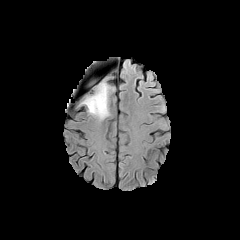
FLAIR MR image.
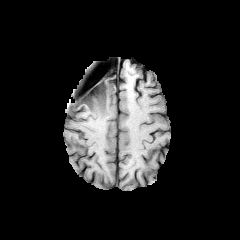
T1-weighted MR image.
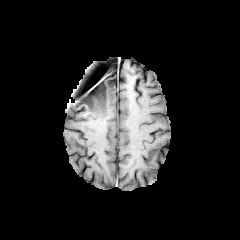
Same slice, post-contrast T1-weighted MR.
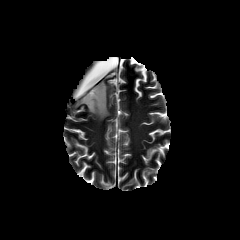
T2-weighted MR image.
Segmented structures:
* non-enhancing tumor core: (82, 86, 103, 101)
* edema: (80, 79, 113, 120)